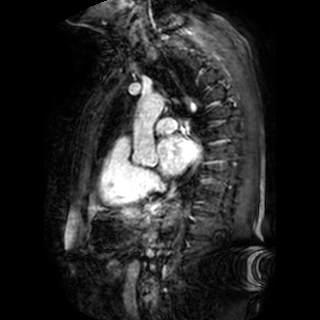 MR
<segmentation>
  <left_atrium>box=[158, 137, 200, 174]</left_atrium>
</segmentation>